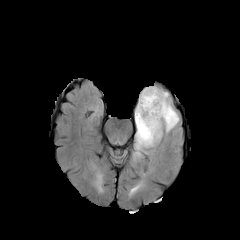
FLAIR MR image.
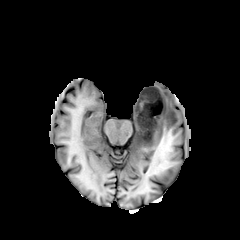
T1-weighted MRI of the same slice.
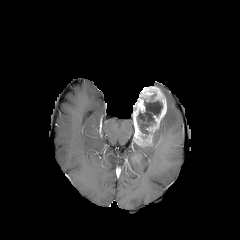
Post-contrast T1-weighted MRI of the same slice.
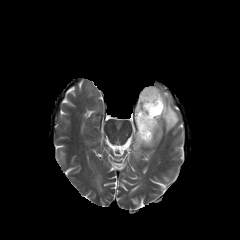
T2-weighted MRI.
Head.
Non-enhancing tumor core at (137, 99, 162, 134).
Enhancing tumor at (134, 86, 166, 145).
Edema at (134, 143, 142, 154), (145, 90, 179, 148).